Brain.
FLAIR magnetic resonance.
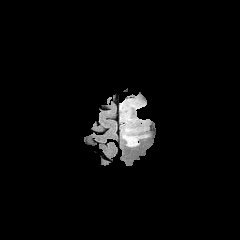
T1-weighted magnetic resonance.
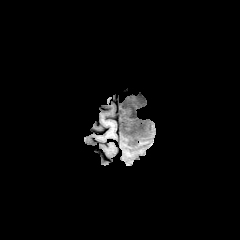
Post-contrast T1-weighted MR image.
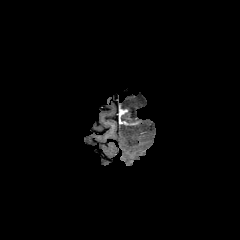
T2-weighted MR image.
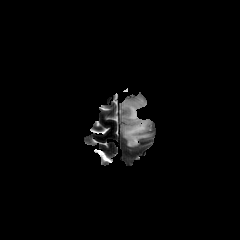
Enhancing tumor: <bbox>132, 128, 146, 139</bbox>, <bbox>121, 108, 139, 129</bbox>.
Edema: <bbox>119, 97, 145, 117</bbox>, <bbox>124, 138, 146, 147</bbox>.
Non-enhancing tumor core: <bbox>122, 125, 137, 140</bbox>, <bbox>138, 122, 147, 133</bbox>.